CT scan slice | Slice 471/871 | Image size 512x512 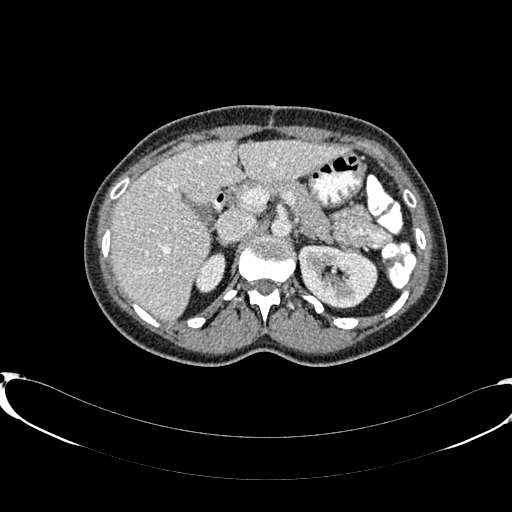
The liver lies within box=[110, 141, 348, 320]. 2 kidney regions appear at box=[300, 247, 375, 306]; box=[198, 257, 223, 290].